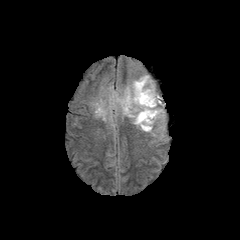
FLAIR MR image.
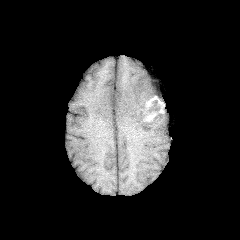
T1-weighted MR.
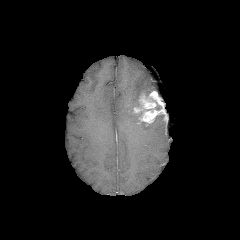
Post-contrast T1-weighted magnetic resonance.
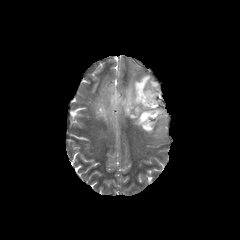
T2-weighted MRI of the same slice.
Brain
Edema = (left=92, top=74, right=166, bottom=139).
Enhancing tumor = (left=134, top=90, right=166, bottom=125).
Non-enhancing tumor core = (left=111, top=91, right=119, bottom=109), (left=137, top=82, right=155, bottom=101).